240x240, Slice 131 of 155, Head
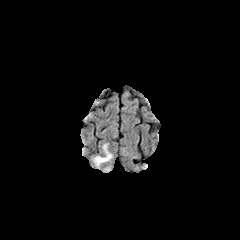
FLAIR magnetic resonance.
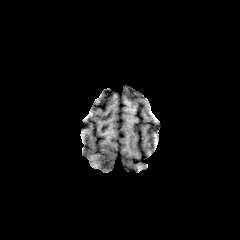
T1-weighted MR image of the same slice.
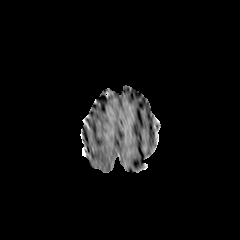
Post-contrast T1-weighted MRI.
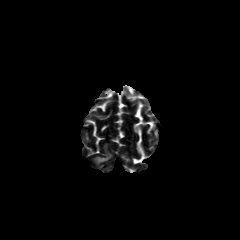
Same slice, T2-weighted MRI.
<segmentation>
  <edema>94:145:111:163</edema>
</segmentation>